CT slice | Abdomen

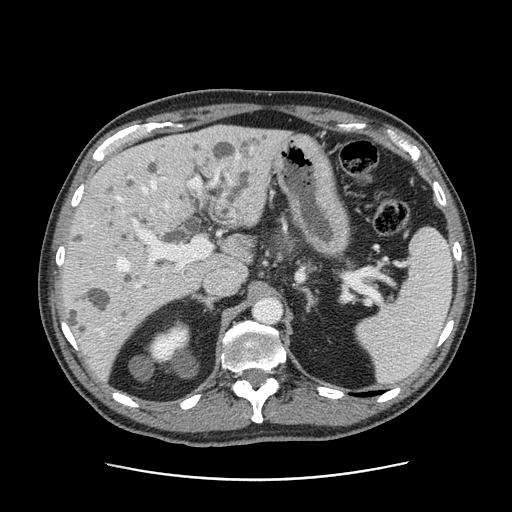

2 pancreas regions appear at (347, 261, 355, 269), (277, 235, 296, 253).